Field of view 200 mm wide, 3.60 mm slice spacing. Prostate.
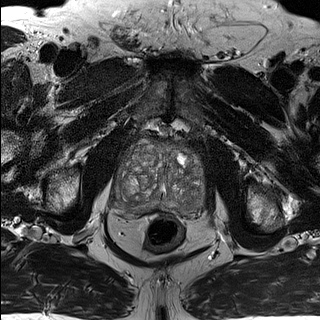
T2-weighted MRI.
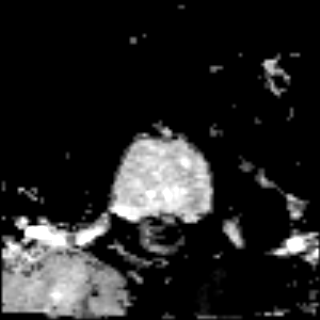
ADC magnetic resonance of the same slice.
The prostate transition zone lies within 117 134 205 207. The prostate peripheral zone lies within 114 182 205 218.